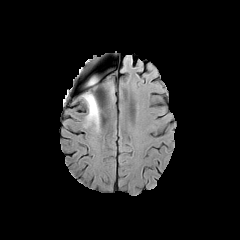
FLAIR MR.
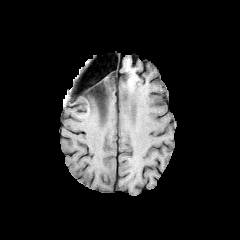
Same slice, T1-weighted MRI.
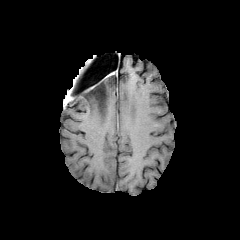
Post-contrast T1-weighted MR image.
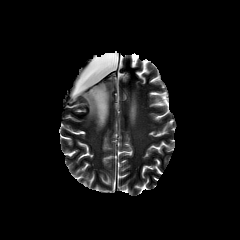
T2-weighted MRI of the same slice.
Brain. 240x240.
2 non-enhancing tumor core regions are located at x1=88 y1=78 x2=96 y2=87, x1=88 y1=86 x2=101 y2=112. 2 edema regions are bounded by x1=94 y1=85 x2=106 y2=112, x1=82 y1=85 x2=101 y2=129.